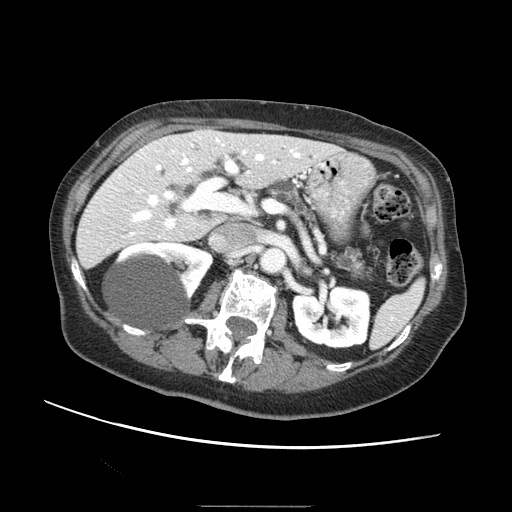 Computed tomography. Image size 512x512.
Pancreas: box=[268, 181, 309, 217]; box=[331, 249, 369, 279].